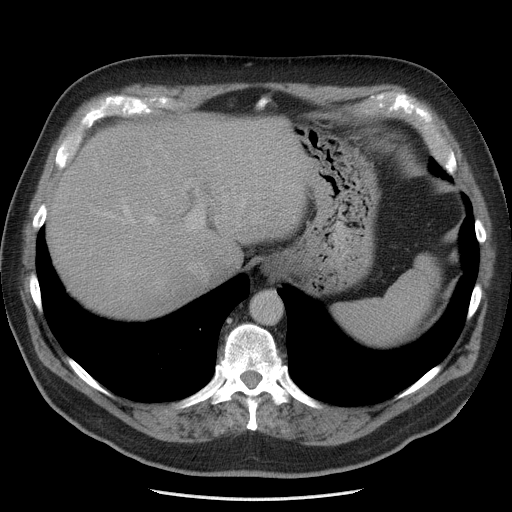
Abdomen | Computed tomography | 512x512 px
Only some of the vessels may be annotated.
Findings:
• hepatic vessel: 194:187:198:193, 188:267:190:268, 121:198:129:217, 143:215:155:223, 119:192:122:193, 103:212:114:217, 184:199:204:231, 200:175:204:179, 217:197:219:198, 130:218:134:222, 195:262:199:265, 123:222:125:223, 131:235:132:237, 180:178:194:190